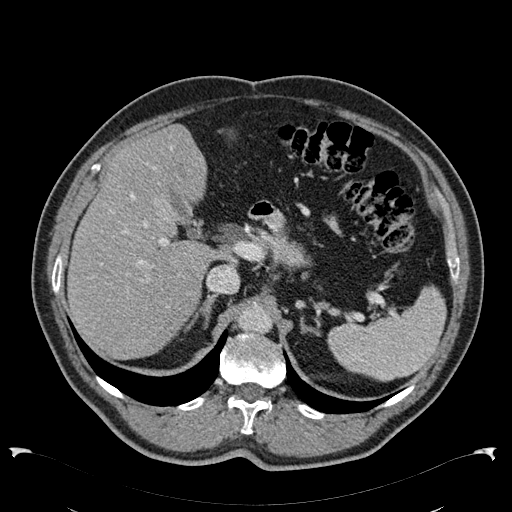

Computed tomography. The liver is located at [67, 124, 227, 358]. The liver lesion is located at [154, 199, 172, 220].